512x512. CT.
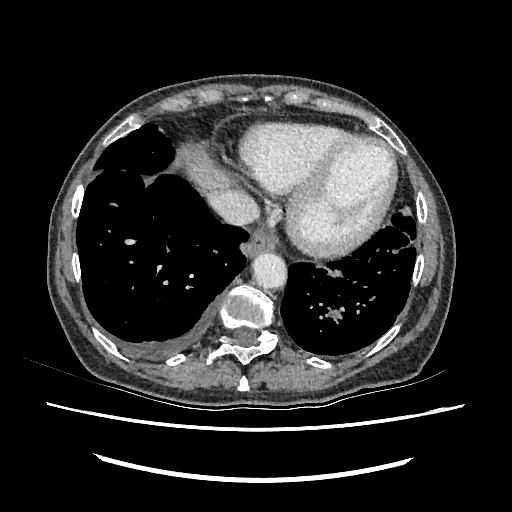
Segmented structures:
* liver: 188:160:228:191